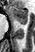
Magnetic resonance
The anterior hippocampus is at 8,7,26,21. The posterior hippocampus is at 17,21,26,25.